Field of view 490x490 mm, Image size 512x512, CT scan slice
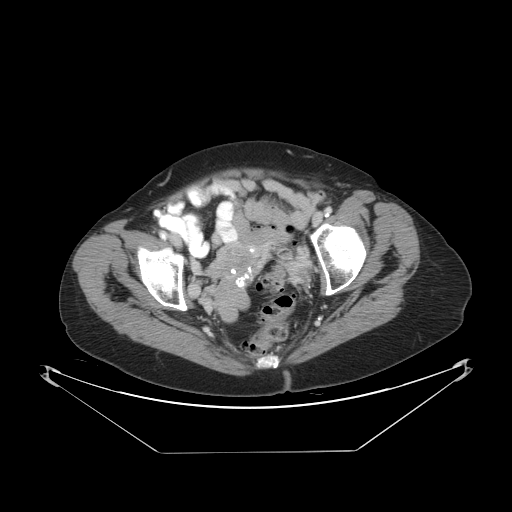

Colon tumor at region(266, 265, 285, 284).